240x240 px, Slice 77 of 155, Field of view 240 mm wide, 1.00 mm slice spacing
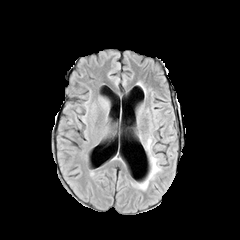
FLAIR MR image.
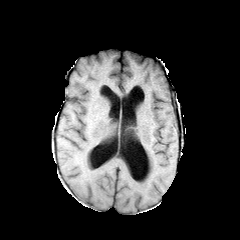
T1-weighted MR image.
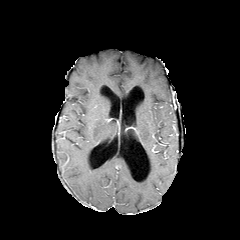
Post-contrast T1-weighted MRI.
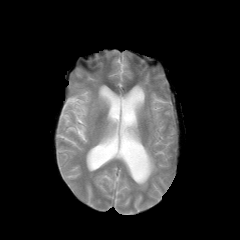
T2-weighted MR image of the same slice.
{"edema": ["rect(131, 136, 161, 189)"]}